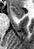 MRI slice. Medial temporal lobe.
<segmentation>
  <anterior_hippocampus>(x1=11, y1=6, x2=24, y2=18)</anterior_hippocampus>
</segmentation>